Image width 240 mm.
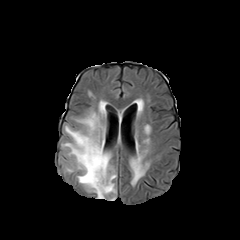
FLAIR MR.
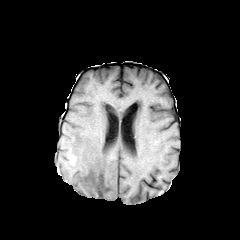
T1-weighted MRI.
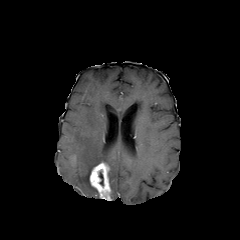
Post-contrast T1-weighted MRI.
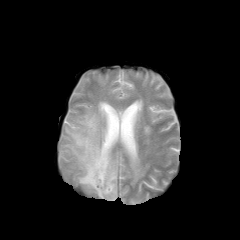
Same slice, T2-weighted magnetic resonance.
edema: (61,100,116,199), (132,160,143,181) | enhancing tumor: (90,162,111,199)